CT | Field of view 351x351 mm
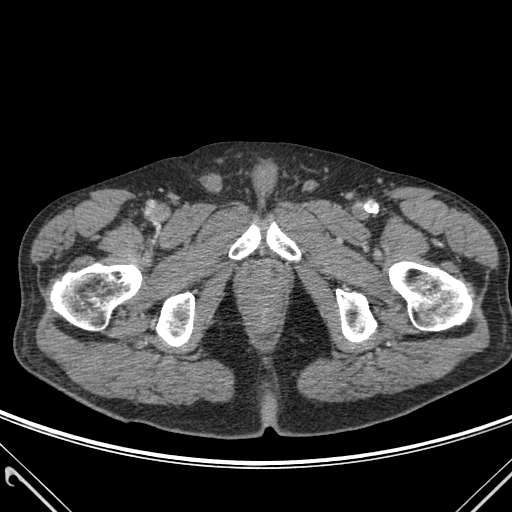
6 bone regions are bounded by [336, 289, 376, 341], [156, 292, 194, 346], [229, 225, 260, 259], [50, 264, 141, 329], [389, 262, 471, 330], [267, 222, 300, 259].